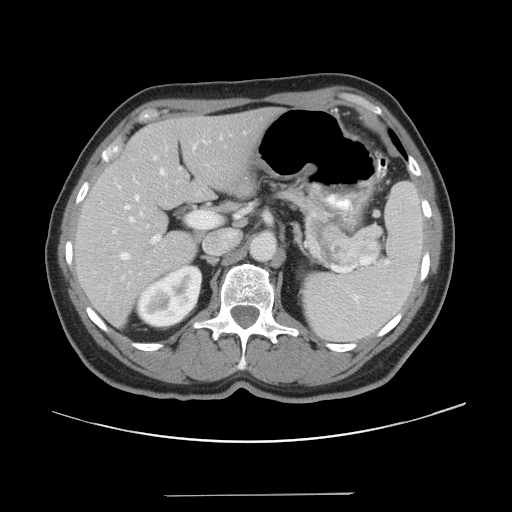
Abdomen | CT
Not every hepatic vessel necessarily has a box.
Top 15 of 19 hepatic vessel regions: bounding box 153,155,156,159; 114,182,120,188; 130,218,133,221; 203,140,209,143; 140,207,143,217; 152,234,160,242; 113,228,117,232; 192,144,196,151; 160,169,164,174; 125,205,129,208; 165,146,167,155; 121,276,124,279; 121,252,129,259; 135,195,138,199; 219,137,221,139.